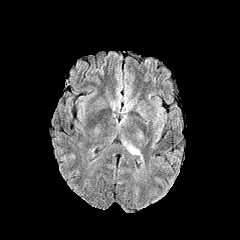
FLAIR magnetic resonance.
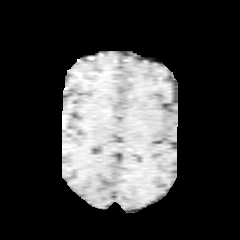
Same slice, T1-weighted magnetic resonance.
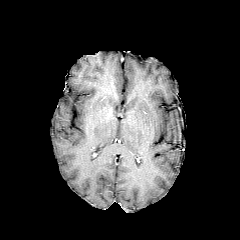
Post-contrast T1-weighted magnetic resonance.
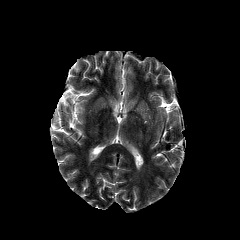
Same slice, T2-weighted MR image.
240x240. Head.
4 edema regions are bounded by [123,140,141,155], [110,81,135,113], [156,102,163,116], [117,115,127,129].